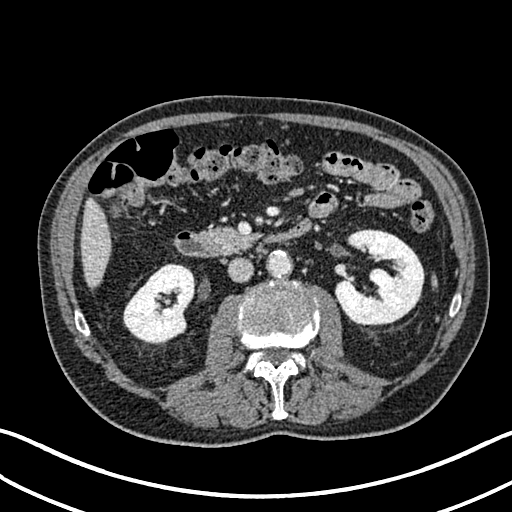
Liver, CT scan slice, 512x512 px

liver:
  - 81:199:111:287
kidney:
  - 336:230:423:324
  - 124:264:193:342